CT slice, Abdomen, Image width 380 mm
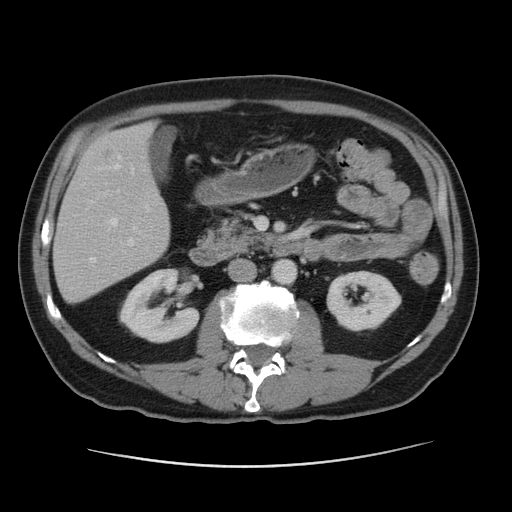
Liver — 53:128:169:298.
Kidney — 122:269:197:341, 326:271:401:331.